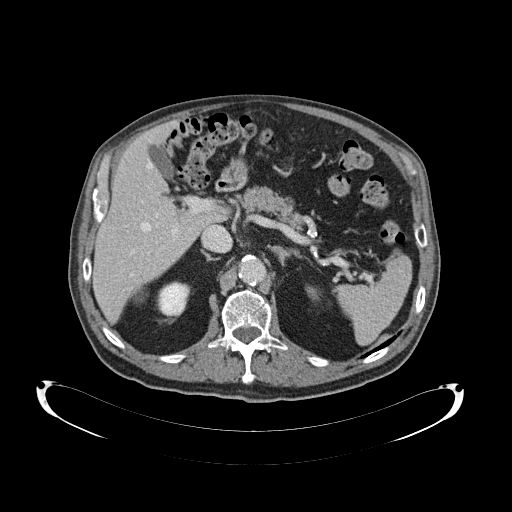 CT image
Pancreas: box=[240, 185, 305, 231].